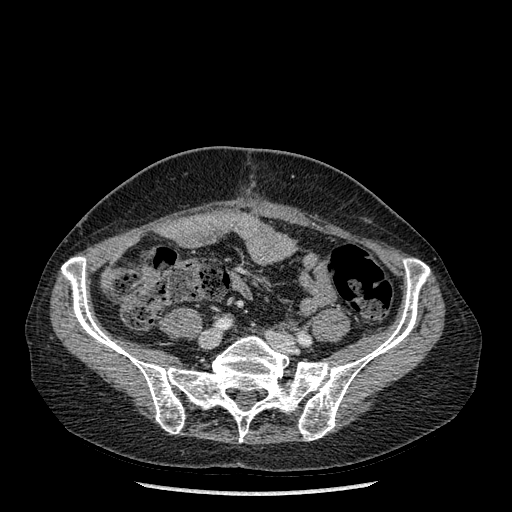
Computed tomography

The bone is at 61:256:430:442.